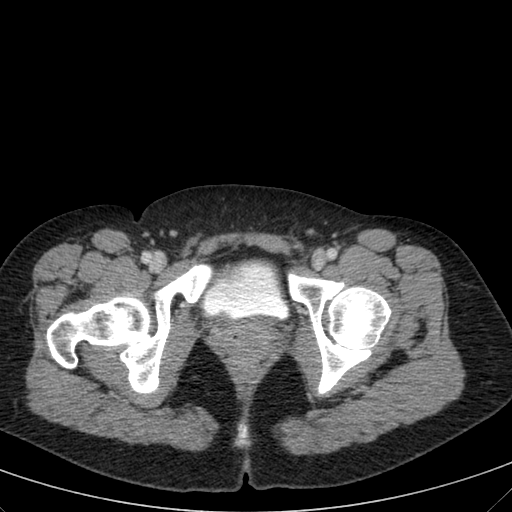
Computed tomography. 512x512 px.

- urinary bladder: l=203, t=264, r=287, b=317